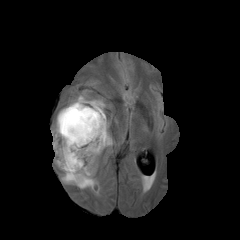
FLAIR MR image.
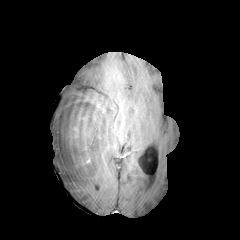
T1-weighted MR of the same slice.
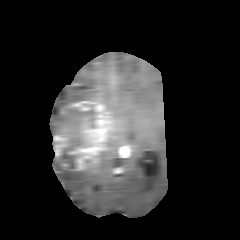
Same slice, post-contrast T1-weighted magnetic resonance.
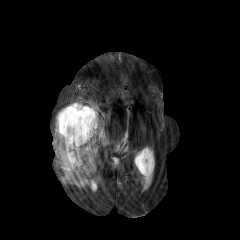
Same slice, T2-weighted MRI.
240x240 px
enhancing_tumor:
  - (53, 101, 108, 169)
non-enhancing_tumor_core:
  - (54, 108, 93, 135)
  - (55, 138, 80, 172)
edema:
  - (54, 157, 97, 189)
  - (51, 90, 89, 137)
  - (90, 99, 106, 117)